Brain, 240x240 px, Slice 99/155
FLAIR MR.
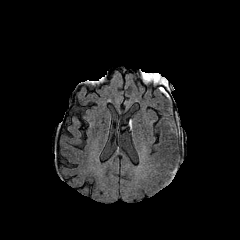
T1-weighted MRI.
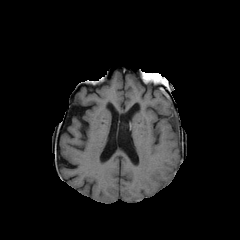
Post-contrast T1-weighted MRI.
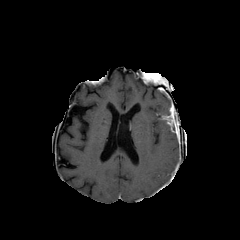
T2-weighted MR image.
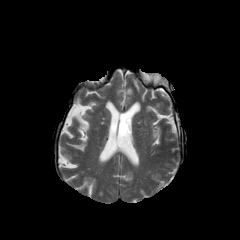
2 non-enhancing tumor core regions are located at [164,108,173,131], [145,74,159,84]. The enhancing tumor is at [169,118,179,135].